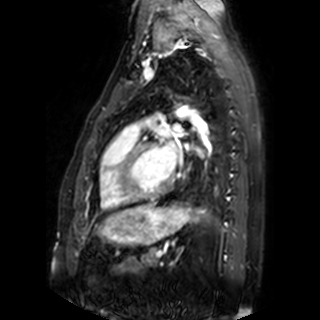

MRI slice. Cardiac. 320x320.

* left atrium: (left=174, top=124, right=182, bottom=132), (left=161, top=142, right=176, bottom=171)